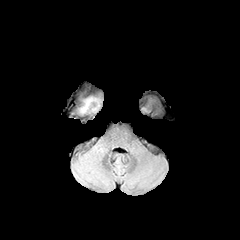
FLAIR MRI.
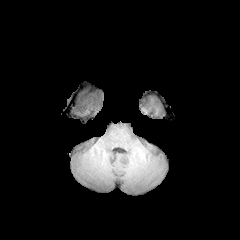
T1-weighted MR.
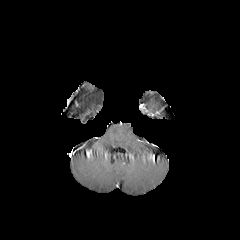
Post-contrast T1-weighted magnetic resonance.
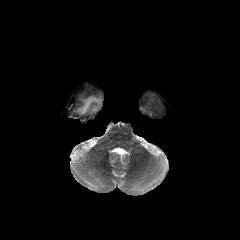
T2-weighted MR.
edema:
  - [80,97,97,112]